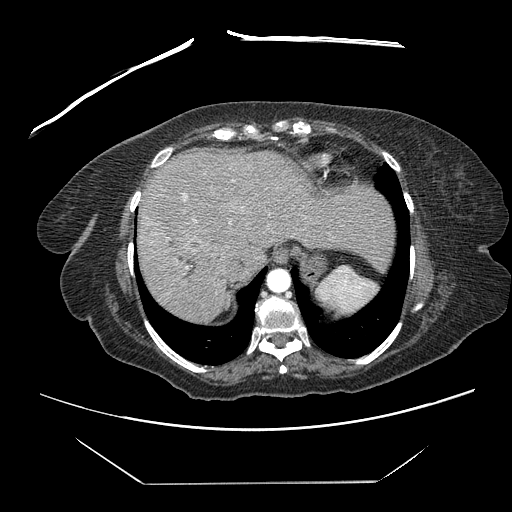
Abdomen. CT. 512x512.
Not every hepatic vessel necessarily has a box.
{"liver_tumor": ["rect(187, 239, 202, 253)"]}